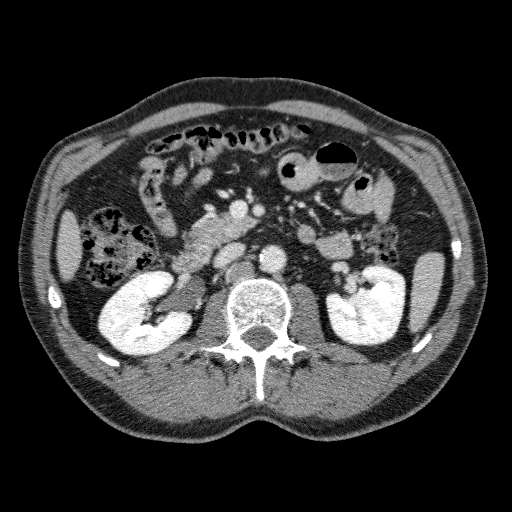
512x512 px, Liver, Computed tomography

{"liver": ["l=58, t=211, r=81, b=280"], "kidney": ["l=99, t=271, r=191, b=354", "l=327, t=266, r=404, b=343"]}